CT slice | 512x512 | Field of view 436x436 mm | Abdomen
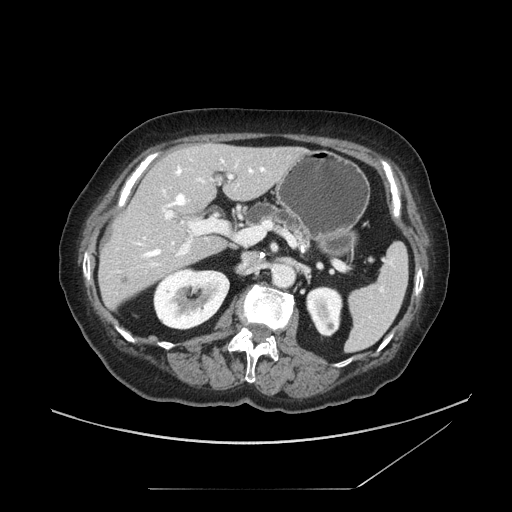
The pancreas is at [x1=245, y1=204, x2=305, y2=237].